Brain. Slice index 72.
FLAIR MRI.
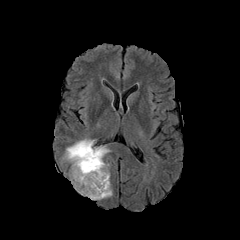
T1-weighted magnetic resonance.
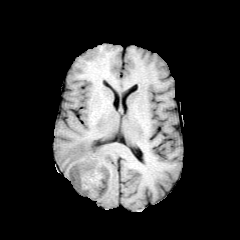
Post-contrast T1-weighted magnetic resonance.
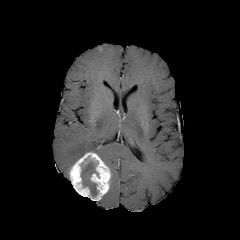
T2-weighted MR image.
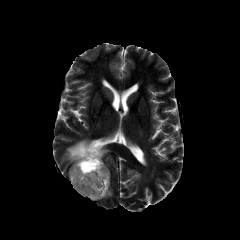
Enhancing tumor: bounding box bbox(69, 151, 110, 200).
Non-enhancing tumor core: bounding box bbox(81, 161, 98, 195).
Edema: bounding box bbox(63, 139, 109, 164); bbox(102, 188, 112, 198).